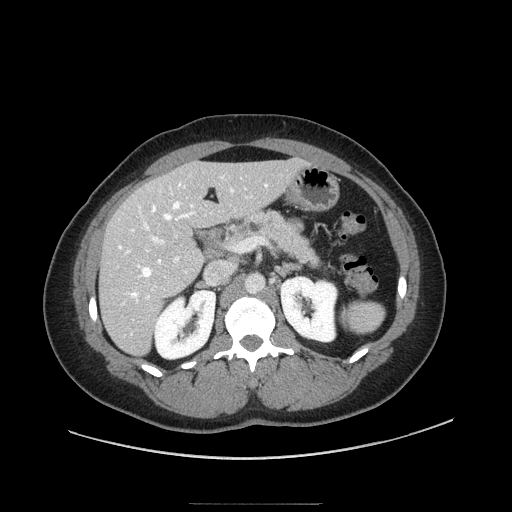 CT
Findings:
• pancreas: 227,209,327,275